Slice 71 of 142. CT. 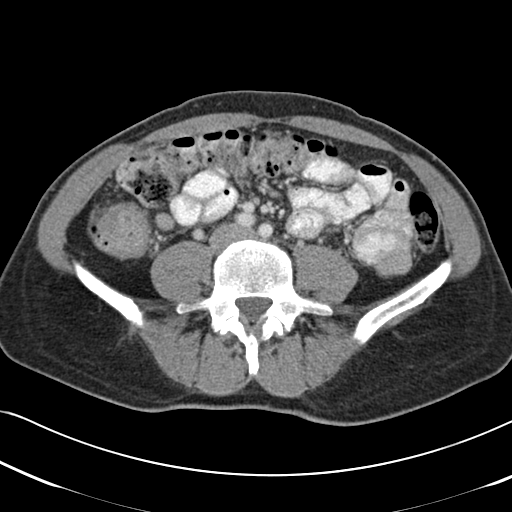 Colon tumor at (x1=99, y1=204, x2=149, y2=258).